Image width 240 mm, Head, Slice index 72
FLAIR MR.
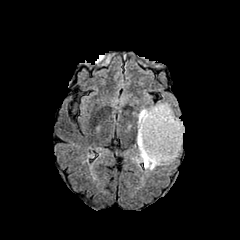
T1-weighted MRI.
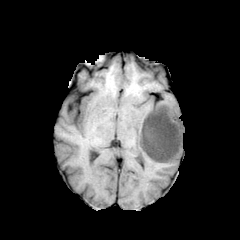
Post-contrast T1-weighted MR image.
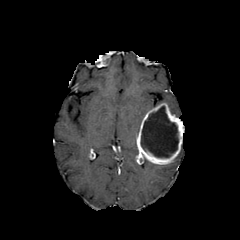
T2-weighted magnetic resonance.
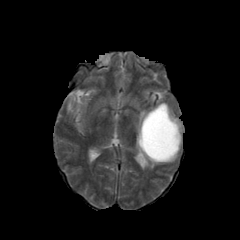
non-enhancing tumor core: <bbox>141, 106, 177, 157</bbox> | edema: <bbox>134, 105, 155, 136</bbox>, <bbox>143, 160, 160, 170</bbox> | enhancing tumor: <bbox>136, 103, 184, 164</bbox>